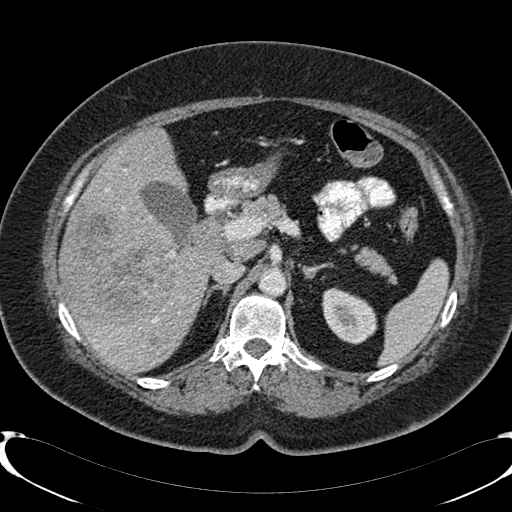

CT scan slice. Abdomen.

<segmentation>
  <liver>box(60, 268, 71, 311); box(63, 130, 217, 371)</liver>
  <kidney>box(323, 288, 374, 342)</kidney>
  <hepatic_lesion>box(150, 337, 159, 344); box(61, 206, 172, 324)</hepatic_lesion>
</segmentation>